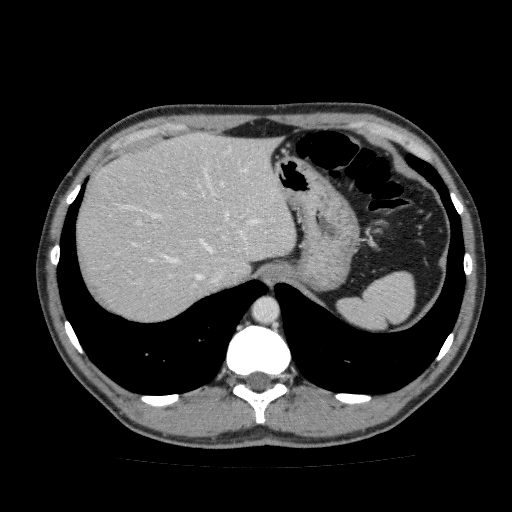
CT image. Abdomen. {
  "liver": [
    "left=75, top=134, right=297, bottom=322"
  ]
}